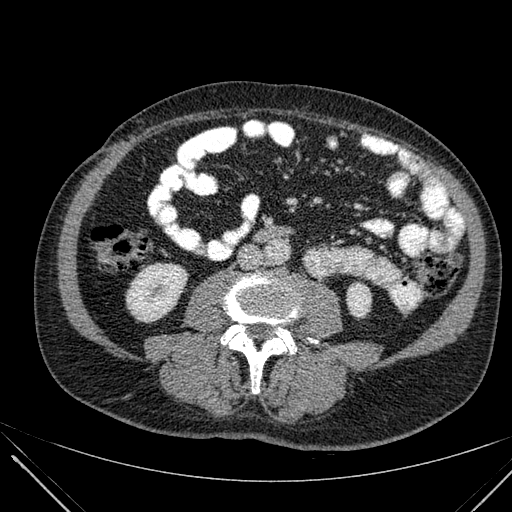
CT slice
Kidney: l=347, t=283, r=370, b=316; l=127, t=263, r=186, b=321.